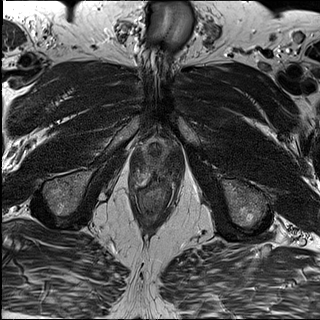
T2-weighted magnetic resonance.
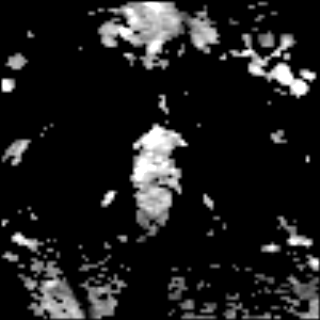
ADC MR of the same slice.
Prostate
Annotated regions:
• prostate transition zone: {"x1": 148, "y1": 145, "x2": 160, "y2": 166}